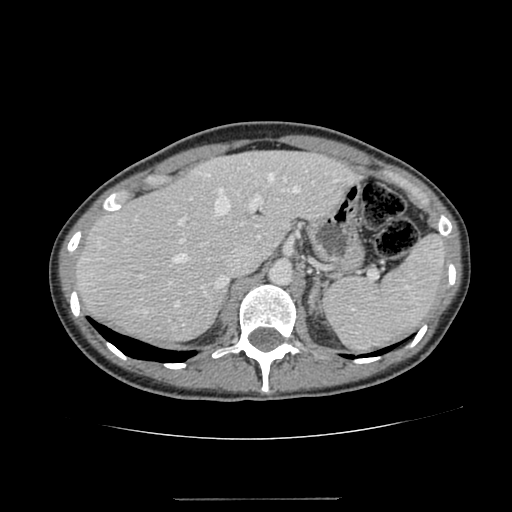
CT scan slice | Abdomen
The liver appears at {"x1": 76, "y1": 150, "x2": 356, "y2": 342}.